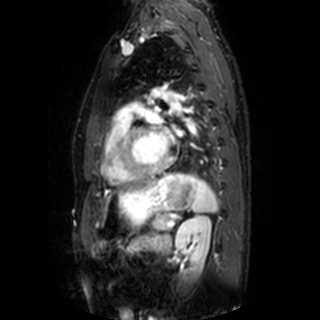 MRI
Segmented structures:
* left atrium: (left=174, top=128, right=184, bottom=136), (left=145, top=112, right=168, bottom=155)